Slice 403/733. CT image.
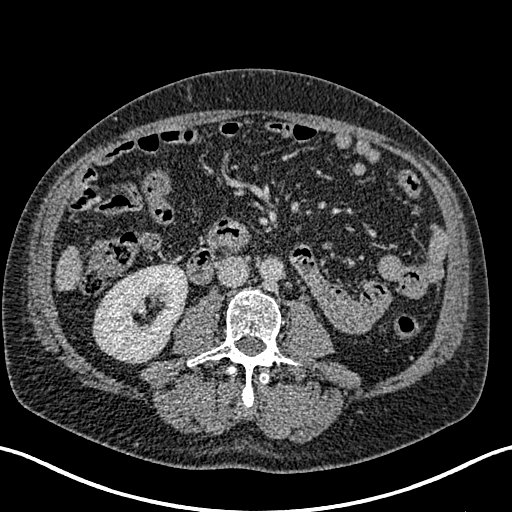

<segmentation>
  <liver>left=56, top=246, right=81, bottom=290</liver>
  <kidney>left=94, top=265, right=187, bottom=362</kidney>
</segmentation>